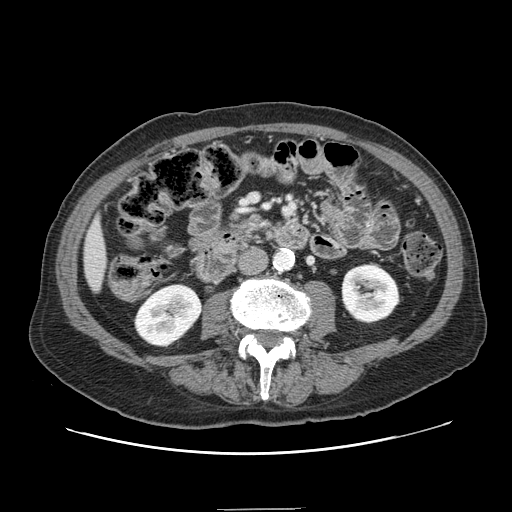

CT image

The pancreas is bounded by <box>229,217,256,247</box>.